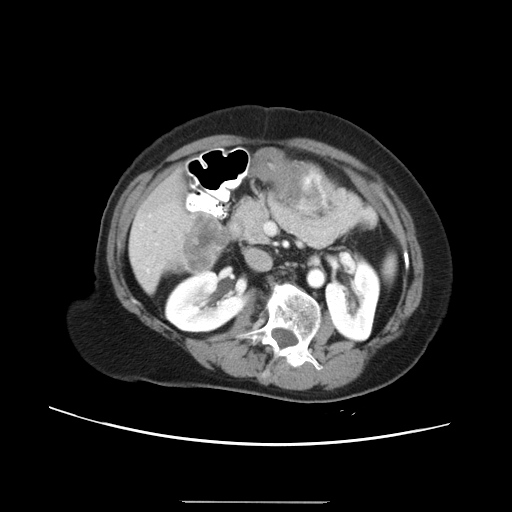 512x512, CT image

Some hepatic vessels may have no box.
Liver tumor — {"x1": 183, "y1": 214, "x2": 226, "y2": 267}.